FLAIR MR.
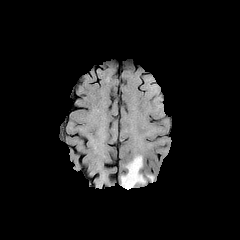
T1-weighted MRI.
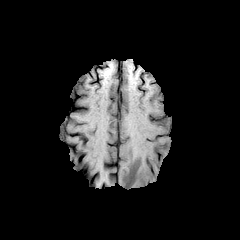
Post-contrast T1-weighted magnetic resonance.
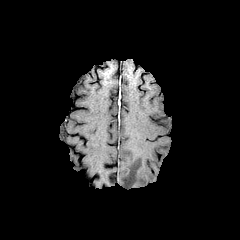
T2-weighted MR.
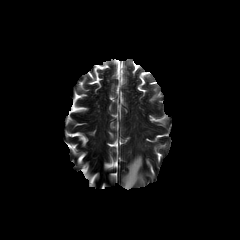
Findings:
- edema: <bbox>121, 156, 145, 189</bbox>